FLAIR magnetic resonance.
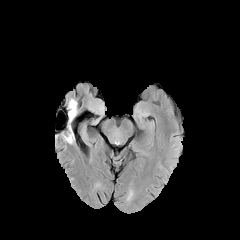
T1-weighted MR image.
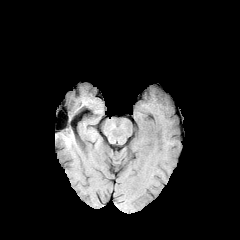
Post-contrast T1-weighted MRI.
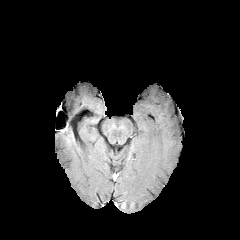
T2-weighted magnetic resonance.
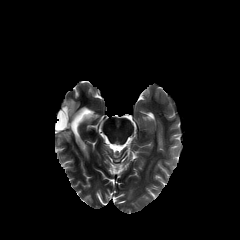
Head.
Edema — region(63, 99, 79, 140).